Abdomen; CT image 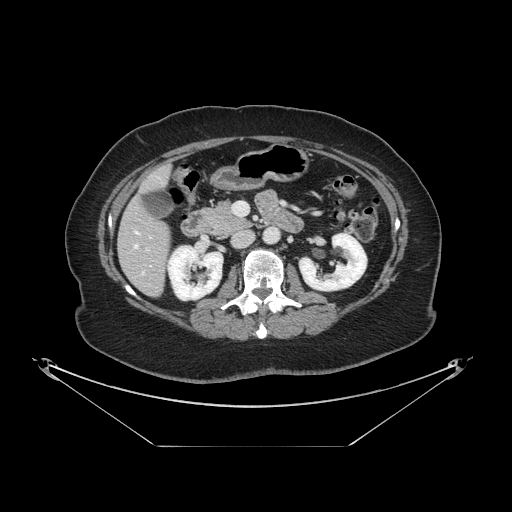
Pancreas: (x1=201, y1=201, x2=250, y2=238).